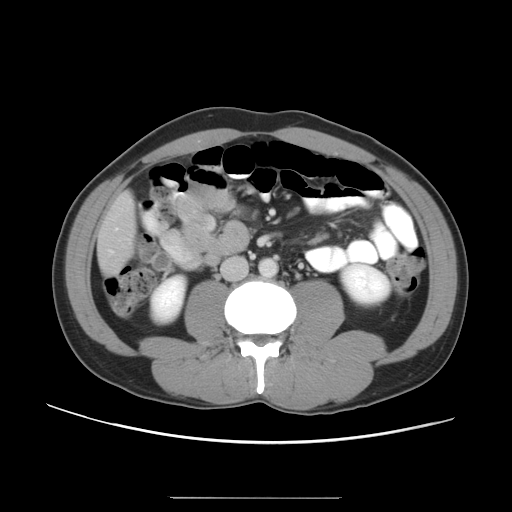

Image size 512x512. Abdomen. Computed tomography.
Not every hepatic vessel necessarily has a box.
Findings:
• hepatic vessel: 110,250,113,254; 116,227,118,229